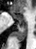

Medial temporal lobe, MRI
<segmentation>
  <anterior_hippocampus><bbox>11, 11, 16, 18</bbox></anterior_hippocampus>
  <posterior_hippocampus><bbox>15, 23, 27, 40</bbox></posterior_hippocampus>
</segmentation>